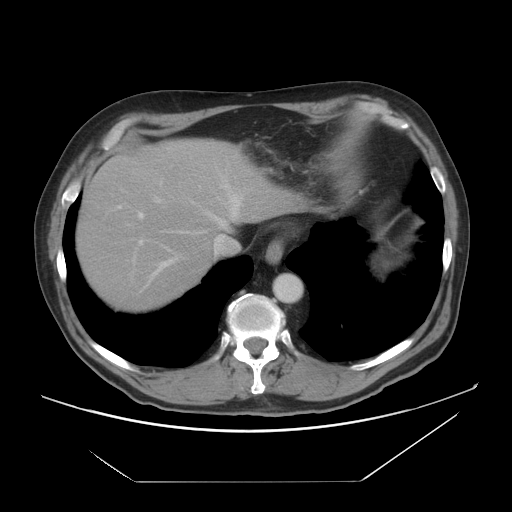 CT scan slice

liver:
  - [x1=76, y1=139, x2=303, y2=310]